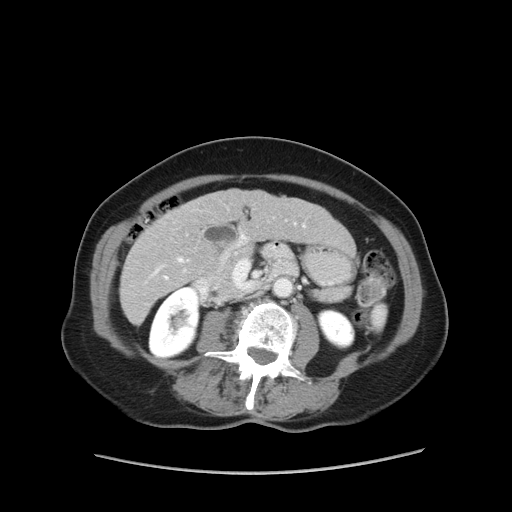 CT.
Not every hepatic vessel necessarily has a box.
Hepatic vessel — region(150, 265, 163, 277); region(302, 224, 305, 227); region(177, 257, 189, 262); region(165, 276, 167, 278).